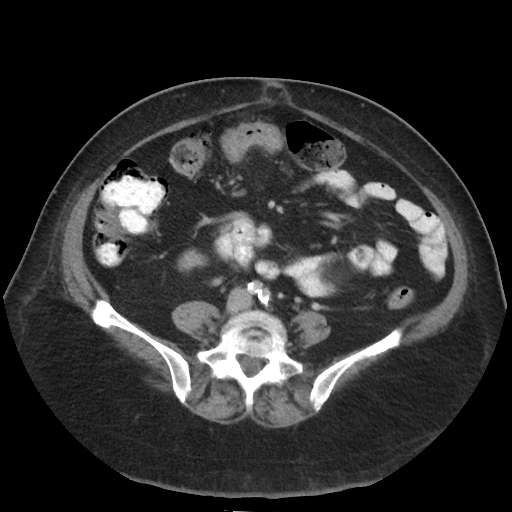
CT scan slice.

colon tumor: box(222, 123, 281, 160)